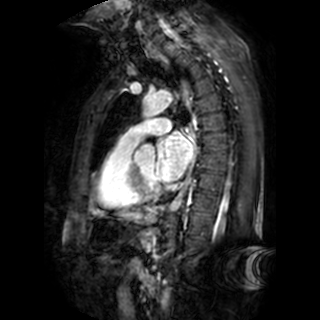
Magnetic resonance, 320x320
left atrium: 156 131 193 181